CT slice, Slice index 37
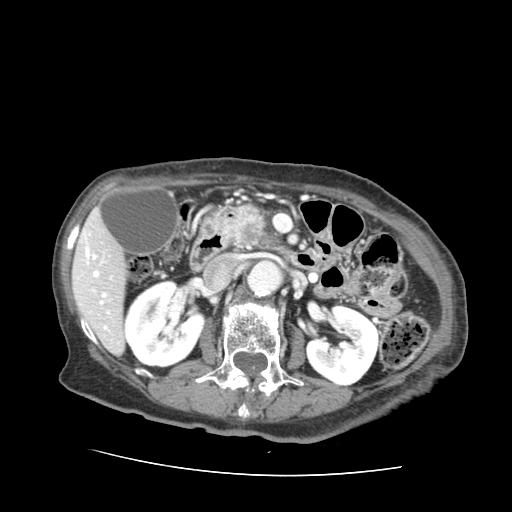 pancreas:
  - 214,201,280,250
pancreatic_tumor:
  - 216,208,267,248